Abdomen | Image width 387 mm | CT image

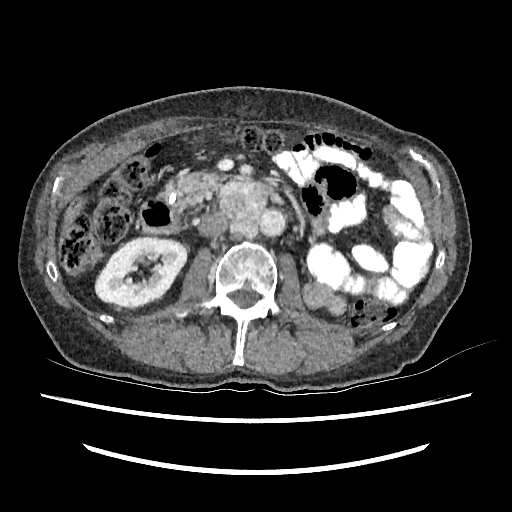 Kidney at bbox(95, 238, 186, 306).